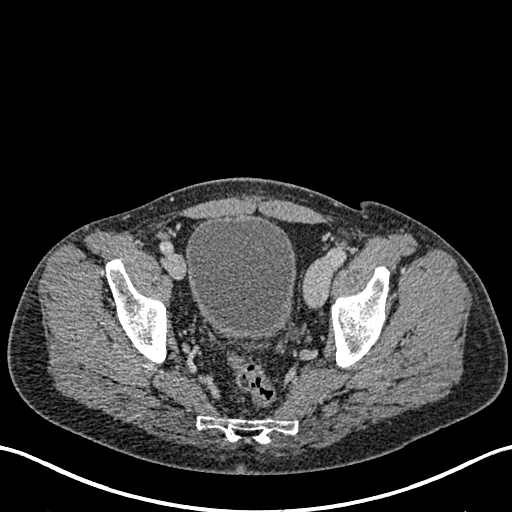

CT slice, Pelvis, 512x512
Urinary bladder — rect(185, 215, 295, 339).